Liver | CT slice | Field of view 429x429 mm

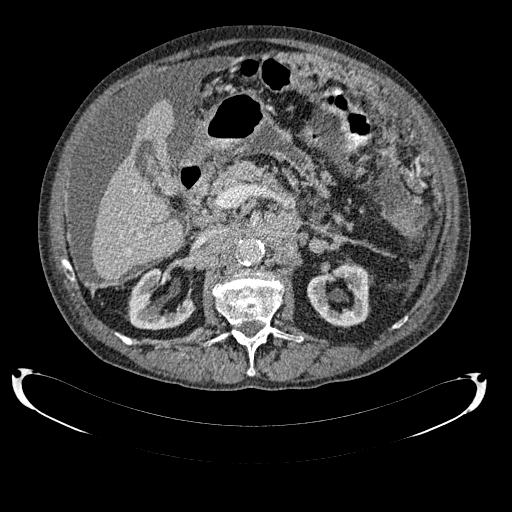
{"kidney": ["x1=307, y1=264, x2=368, y2=326", "x1=129, y1=269, x2=193, y2=329"], "liver": ["x1=93, y1=149, x2=183, y2=281", "x1=138, y1=99, x2=174, y2=146"]}